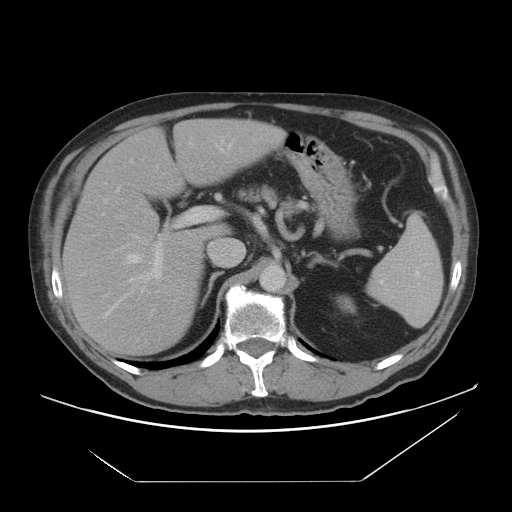
CT scan slice
Annotated regions:
- liver: box=[61, 119, 287, 355]